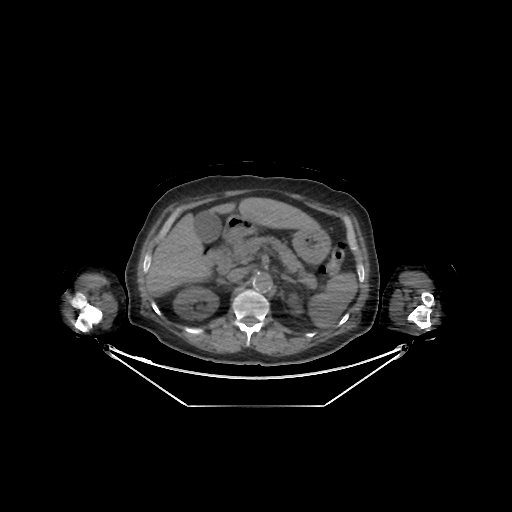 CT image

kidney: left=289, top=295, right=302, bottom=312; left=174, top=285, right=218, bottom=319 | liver: left=211, top=204, right=234, bottom=212; left=146, top=214, right=210, bottom=292; left=239, top=198, right=319, bottom=234 | bone: left=358, top=266, right=363, bottom=281; left=408, top=292, right=433, bottom=328; left=143, top=257, right=150, bottom=271; left=234, top=290, right=268, bottom=344; left=72, top=293, right=102, bottom=331; left=186, top=328, right=200, bottom=333